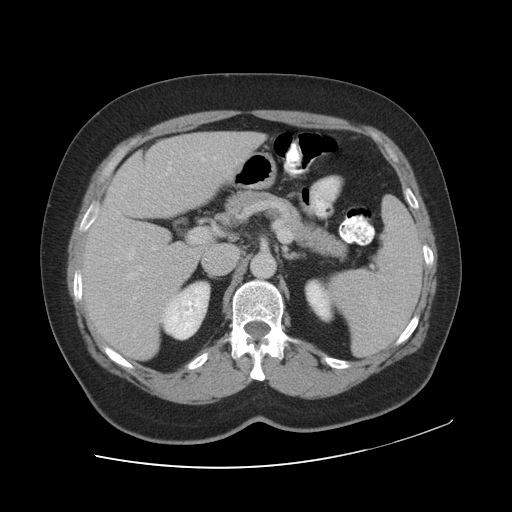 Image size 512x512; Abdomen; CT image
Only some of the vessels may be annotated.
• hepatic vessel: (x1=127, y1=248, x2=134, y2=259), (x1=202, y1=157, x2=205, y2=161), (x1=123, y1=185, x2=126, y2=190), (x1=213, y1=157, x2=217, y2=159), (x1=126, y1=273, x2=137, y2=279), (x1=134, y1=297, x2=136, y2=298), (x1=115, y1=212, x2=119, y2=219), (x1=139, y1=266, x2=142, y2=270), (x1=152, y1=246, x2=156, y2=249), (x1=168, y1=161, x2=171, y2=170), (x1=190, y1=156, x2=191, y2=159)